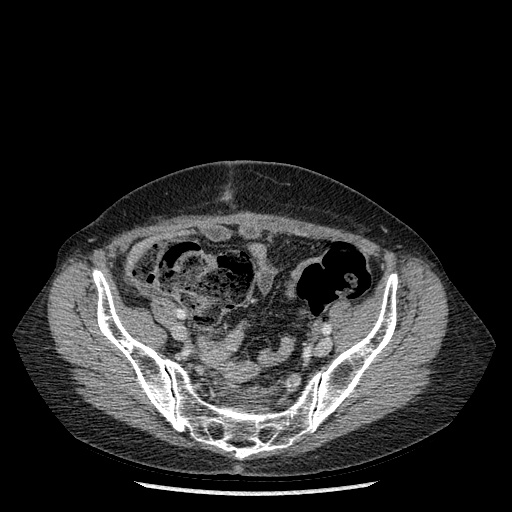

CT scan slice
- bone: left=92, top=269, right=397, bottom=459